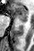
MR

anterior_hippocampus:
  - (x1=10, y1=4, x2=27, y2=21)
posterior_hippocampus:
  - (x1=24, y1=21, x2=26, y2=22)